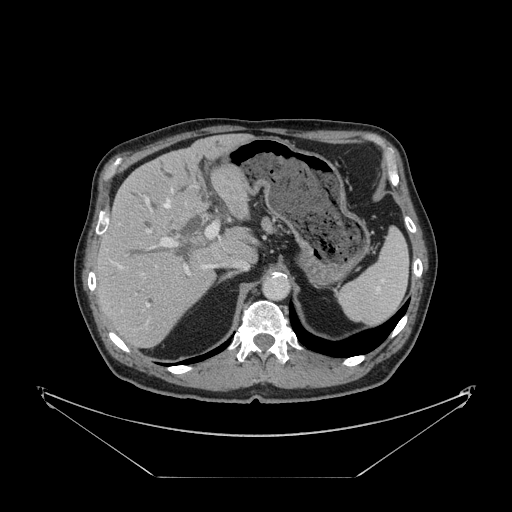

CT slice; Abdomen
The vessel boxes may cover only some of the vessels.
Segmented structures:
- hepatic vessel: bbox=[146, 304, 148, 306]; bbox=[145, 198, 147, 203]; bbox=[204, 265, 215, 268]; bbox=[164, 199, 169, 207]; bbox=[171, 189, 172, 192]; bbox=[146, 230, 149, 232]; bbox=[160, 237, 176, 246]; bbox=[206, 223, 217, 237]; bbox=[117, 266, 122, 268]; bbox=[184, 266, 189, 274]